Brain
FLAIR magnetic resonance.
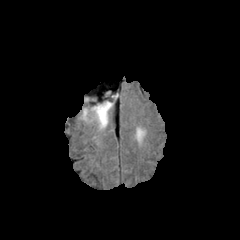
T1-weighted MR image.
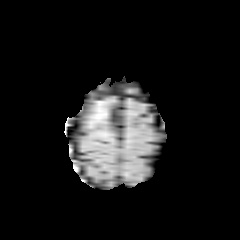
Post-contrast T1-weighted MRI.
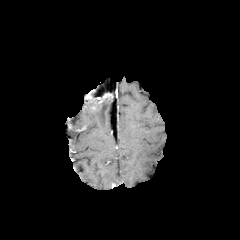
T2-weighted MR image.
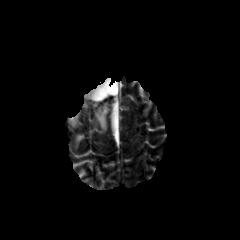
Edema = region(136, 130, 145, 139); region(80, 101, 113, 132).